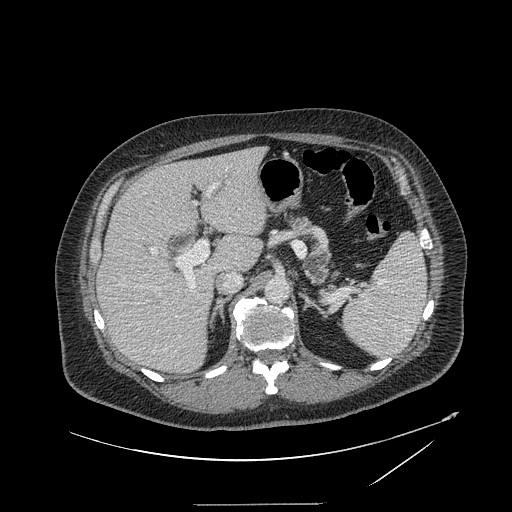 CT image
Pancreas = bbox=[287, 217, 310, 233]; bbox=[304, 245, 334, 290].